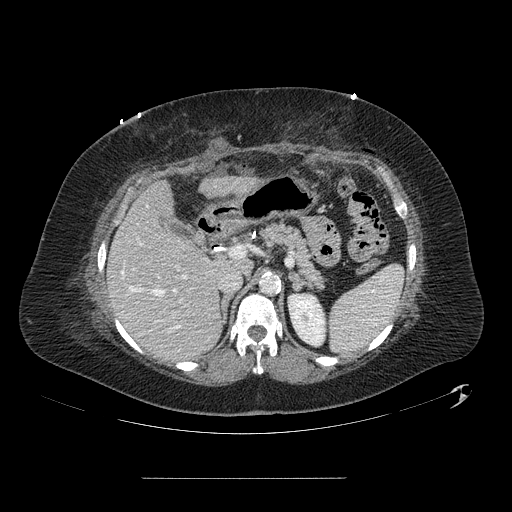

CT scan slice
pancreas:
  - x1=260, y1=223, x2=325, y2=289